CT image
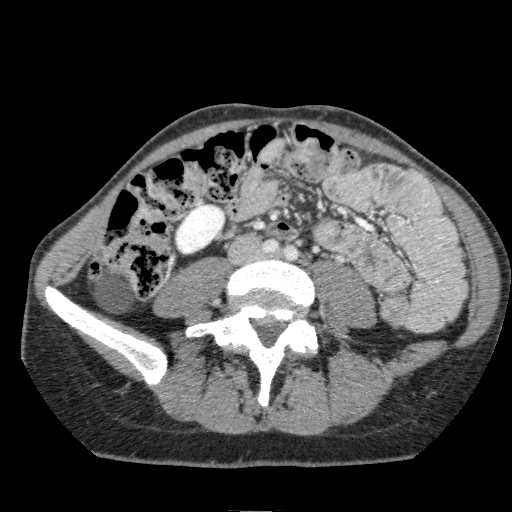
The kidney is at 176,205,223,252.